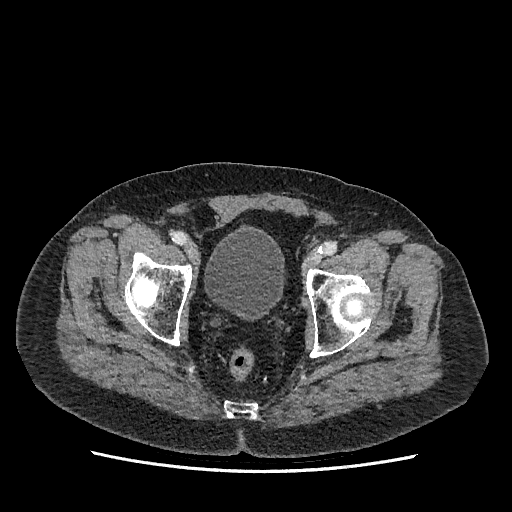
CT.
urinary_bladder:
  - [204,230,284,319]